Abdomen. Computed tomography.

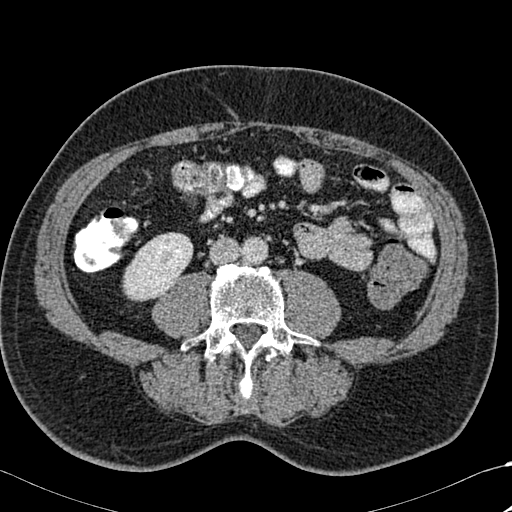

kidney: (124,233,192,298) | bone: (182,263,314,399)